CT image; Slice 51 of 95; Field of view 430 mm wide, 2.50 mm slice spacing

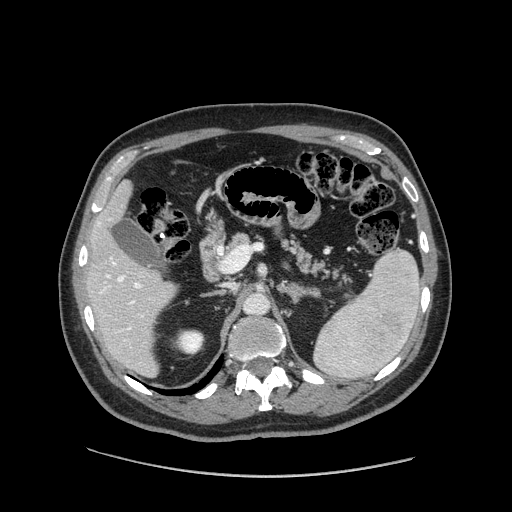

<segmentation>
  <pancreas>rect(228, 233, 250, 250); rect(283, 240, 350, 283)</pancreas>
</segmentation>